FLAIR MR image.
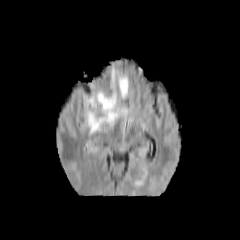
T1-weighted magnetic resonance.
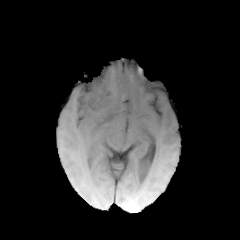
Post-contrast T1-weighted MRI.
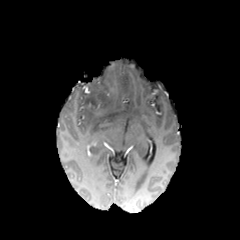
T2-weighted MRI.
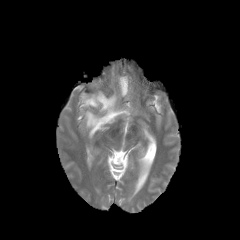
Findings:
• non-enhancing tumor core: [x1=79, y1=78, x2=114, y2=108]
• edema: [x1=81, y1=80, x2=128, y2=136], [x1=116, y1=76, x2=128, y2=98]